Slice 16 of 39, Medial temporal lobe, MRI, Image size 35x46

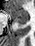

The posterior hippocampus is bounded by 16:21:27:25. The anterior hippocampus is bounded by 6:8:28:20.